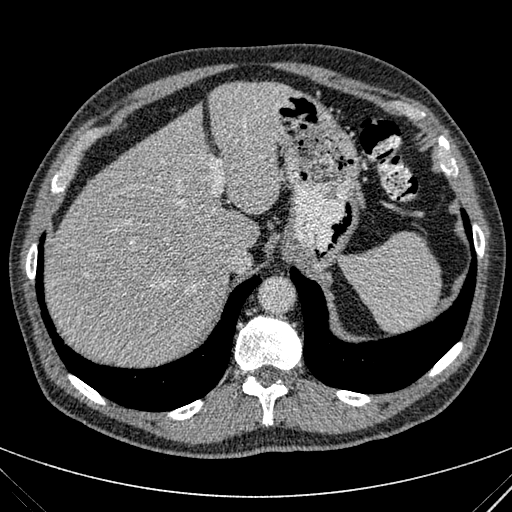 Abdomen; CT image

<segmentation>
  <liver>(left=355, top=181, right=363, bottom=209), (left=211, top=83, right=305, bottom=215), (left=44, top=103, right=259, bottom=364)</liver>
</segmentation>